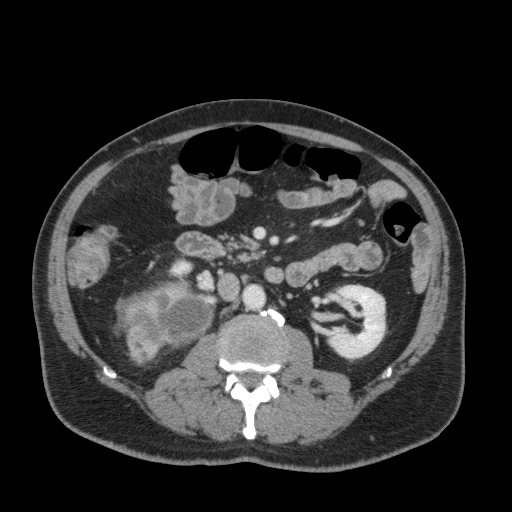

CT slice | 512x512
kidney: left=329, top=285, right=384, bottom=357; left=172, top=262, right=190, bottom=274